CT slice

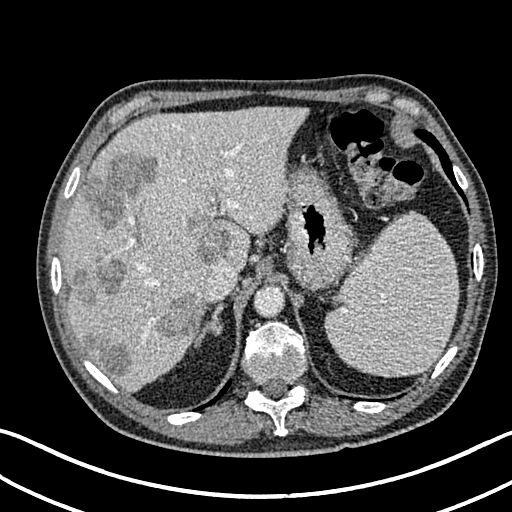
• liver: {"x1": 64, "y1": 108, "x2": 305, "y2": 389}
• focal liver lesion: {"x1": 132, "y1": 224, "x2": 148, "y2": 242}, {"x1": 73, "y1": 250, "x2": 127, "y2": 305}, {"x1": 88, "y1": 152, "x2": 159, "y2": 227}, {"x1": 186, "y1": 218, "x2": 231, "y2": 263}, {"x1": 86, "y1": 333, "x2": 128, "y2": 374}, {"x1": 155, "y1": 295, "x2": 199, "y2": 340}